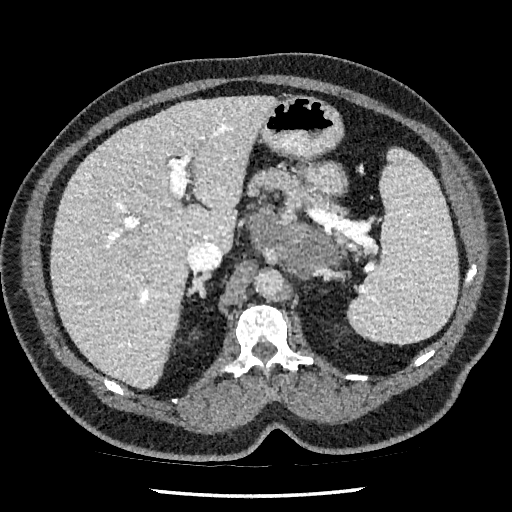
Abdomen. CT.

The liver is at box=[51, 97, 274, 387].